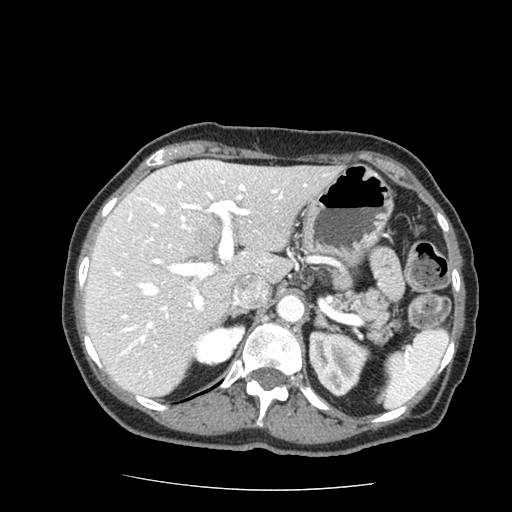

Abdomen, CT scan slice
<segmentation>
  <pancreas>x1=326, y1=267, x2=401, y2=340</pancreas>
</segmentation>